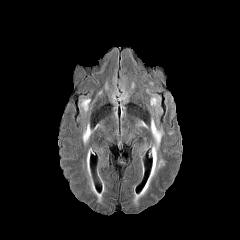
FLAIR MR image.
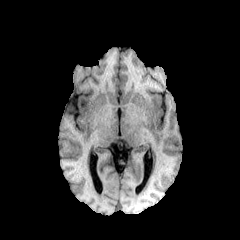
T1-weighted magnetic resonance of the same slice.
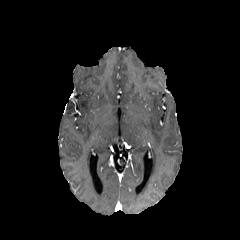
Same slice, post-contrast T1-weighted MRI.
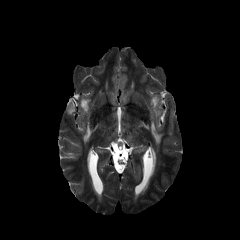
T2-weighted MR image of the same slice.
Brain
4 edema regions are bounded by rect(86, 149, 103, 202); rect(133, 119, 164, 202); rect(83, 99, 89, 112); rect(82, 124, 91, 144).